Field of view 240x240 mm, 240x240 px
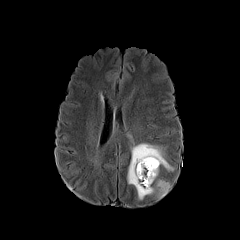
FLAIR MRI.
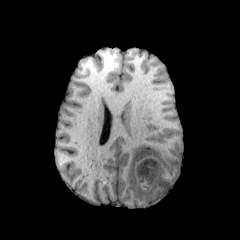
Same slice, T1-weighted MR image.
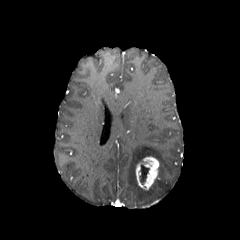
Post-contrast T1-weighted MR image.
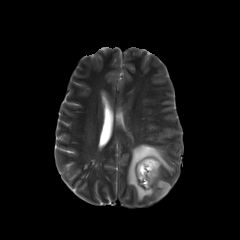
T2-weighted MR.
Annotated regions:
- non-enhancing tumor core: 140, 165, 148, 184
- edema: 127, 143, 173, 199; 156, 180, 170, 199
- enhancing tumor: 135, 156, 159, 190